Slice index 47; CT slice; 512x512

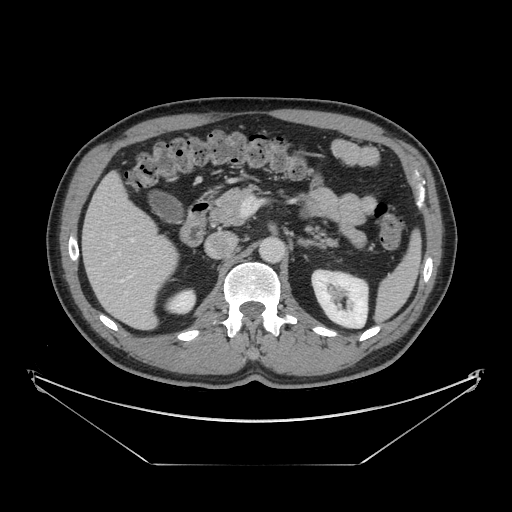

Pancreas at 308,224,336,246; 210,187,256,226.